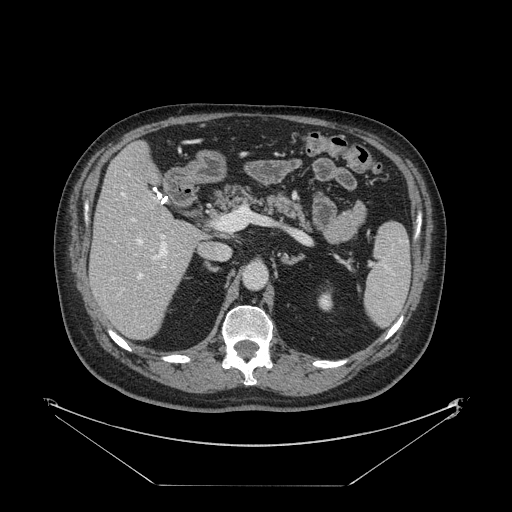 CT scan slice; 512x512 px
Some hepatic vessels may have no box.
Annotated regions:
- hepatic vessel: bbox=[160, 234, 164, 238]; bbox=[131, 218, 133, 220]; bbox=[152, 244, 165, 258]